Abdomen. 512x512. CT image. 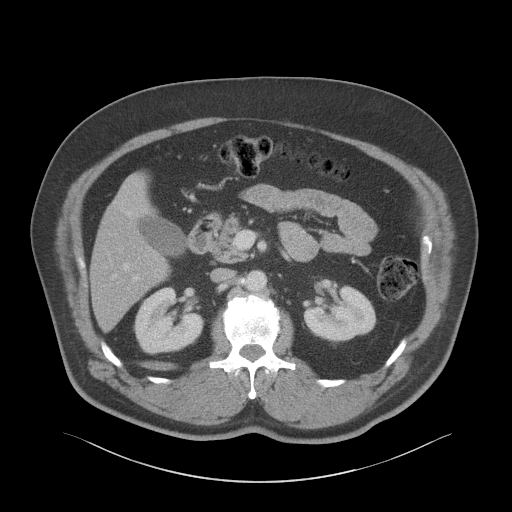
kidney:
  - region(305, 287, 374, 340)
  - region(136, 288, 202, 352)
liver:
  - region(89, 183, 165, 325)